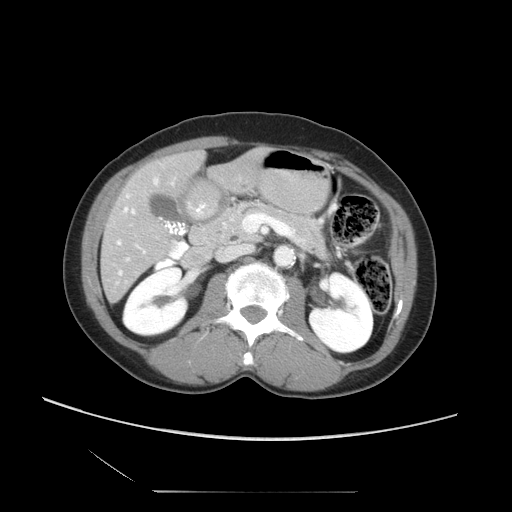

Computed tomography.

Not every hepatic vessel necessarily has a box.
11 hepatic vessel regions appear at l=123, t=207, r=134, b=212; l=116, t=240, r=120, b=243; l=161, t=165, r=163, b=167; l=135, t=245, r=144, b=252; l=126, t=194, r=128, b=197; l=152, t=177, r=158, b=184; l=118, t=270, r=121, b=274; l=168, t=241, r=174, b=257; l=125, t=257, r=128, b=260; l=158, t=261, r=163, b=262; l=170, t=178, r=174, b=184.